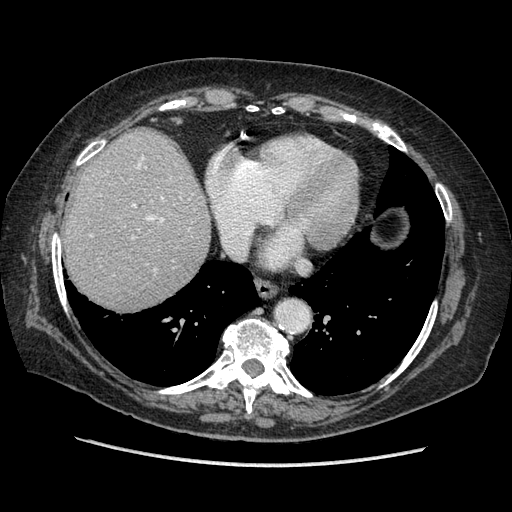 CT image | 512x512 px
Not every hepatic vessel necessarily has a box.
<segmentation>
  <hepatic_vessel>(x1=147, y1=216, x2=154, y2=219), (x1=133, y1=204, x2=135, y2=206), (x1=157, y1=217, x2=162, y2=220)</hepatic_vessel>
</segmentation>